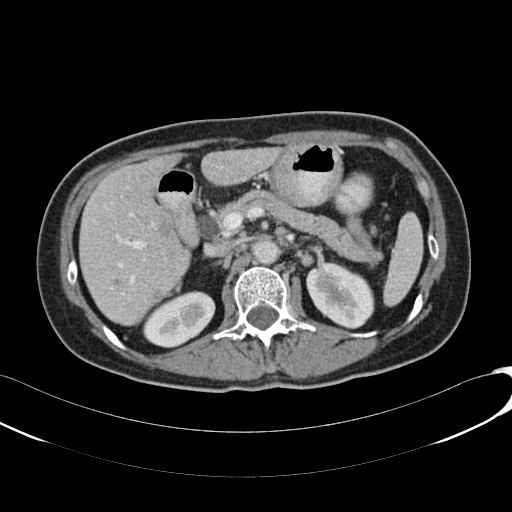 Liver | CT image

Segmented structures:
- focal liver lesion: box=[153, 290, 162, 299]; box=[160, 221, 171, 237]
- kidney: box=[307, 264, 372, 327]; box=[145, 293, 214, 346]
- liver: box=[79, 155, 188, 325]; box=[201, 148, 281, 185]